Image size 240x240. Head. Field of view 240x240 mm.
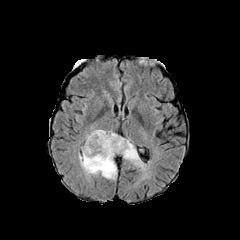
FLAIR MR.
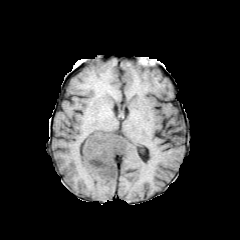
T1-weighted MR.
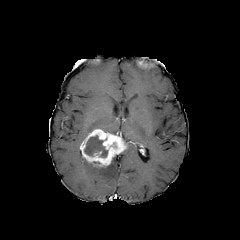
Post-contrast T1-weighted magnetic resonance.
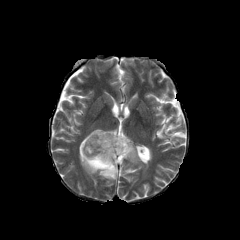
T2-weighted MR.
Segmented structures:
* enhancing tumor: 79 129 131 168
* edema: 121 143 147 170, 78 153 117 180
* non-enhancing tumor core: 85 136 107 156